CT

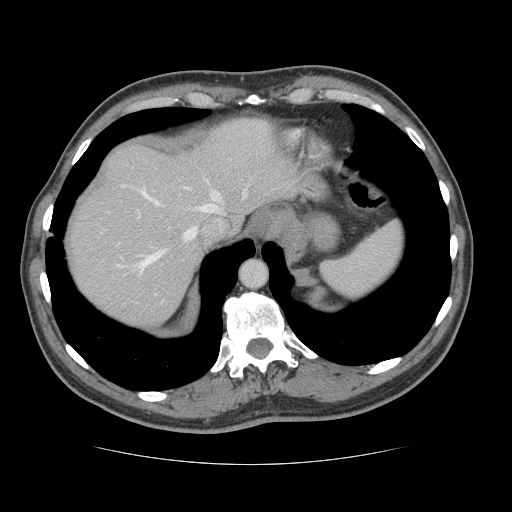 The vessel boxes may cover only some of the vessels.
Hepatic vessel at 195, 190, 220, 211; 138, 212, 139, 217; 139, 187, 148, 197; 242, 189, 245, 197; 137, 251, 161, 274; 183, 186, 187, 188; 183, 226, 196, 238; 153, 200, 158, 204; 121, 184, 124, 185; 116, 264, 120, 266.